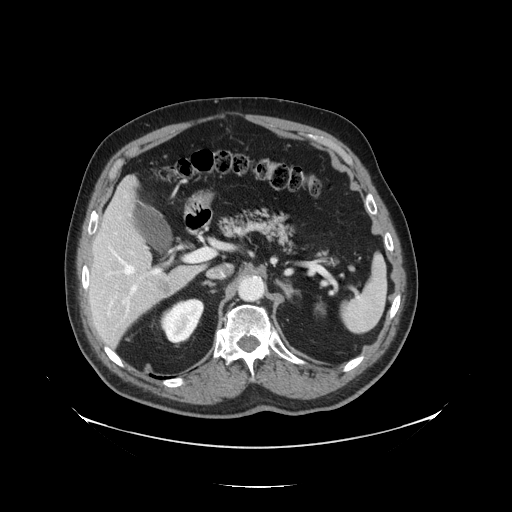
Abdomen. CT slice.
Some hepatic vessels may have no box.
<segmentation>
  <liver_tumor>158,280,171,294</liver_tumor>
  <hepatic_vessel>123,298,129,316; 131,285,136,293; 109,301,112,312; 128,214,130,215; 109,247,135,274; 152,269,160,274</hepatic_vessel>
</segmentation>